CT image

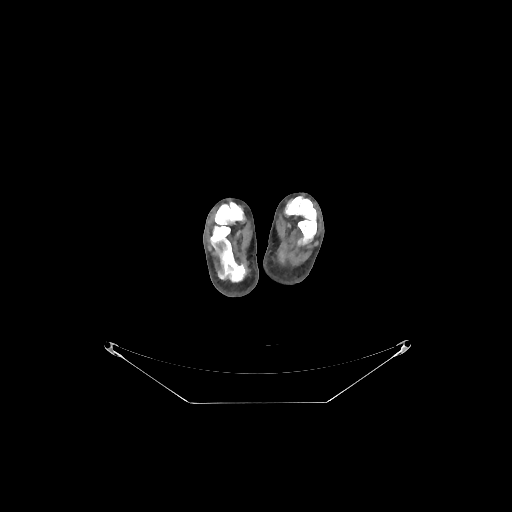 Segmented structures:
- bone: 210:202:245:281, 284:196:316:244